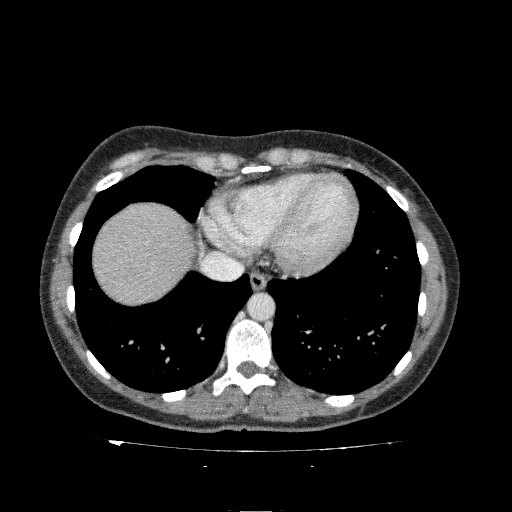 CT scan slice; Abdomen; 512x512 px
<segmentation>
  <liver>[x1=93, y1=203, x2=194, y2=304]</liver>
</segmentation>